FLAIR MRI.
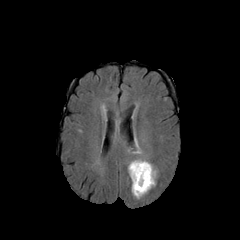
T1-weighted MRI.
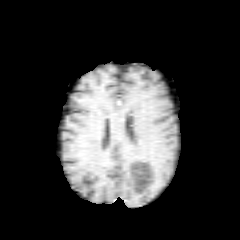
Post-contrast T1-weighted MR.
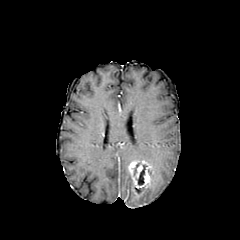
T2-weighted magnetic resonance.
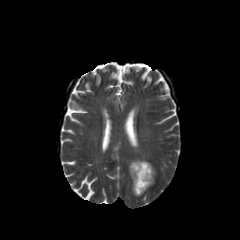
Brain
edema:
  - (x1=128, y1=159, x2=156, y2=198)
  - (x1=133, y1=133, x2=141, y2=153)
enhancing_tumor:
  - (x1=128, y1=161, x2=151, y2=189)
non-enhancing_tumor_core:
  - (x1=138, y1=165, x2=145, y2=185)